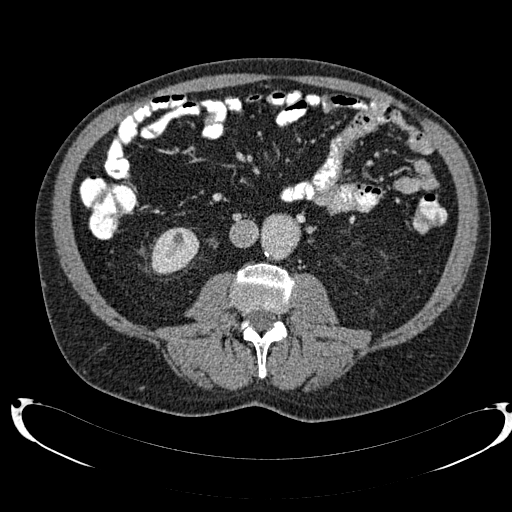
Abdomen; CT slice

<segmentation>
  <kidney>{"x1": 151, "y1": 229, "x2": 198, "y2": 273}</kidney>
</segmentation>